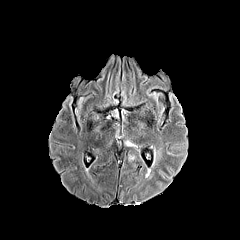
FLAIR MR.
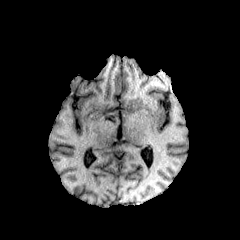
Same slice, T1-weighted MR image.
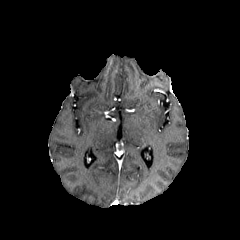
Post-contrast T1-weighted magnetic resonance.
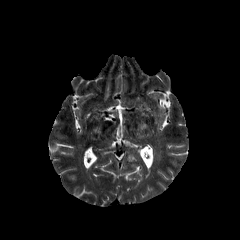
T2-weighted MRI.
Brain
• edema: 151:145:160:164